Slice 102/155
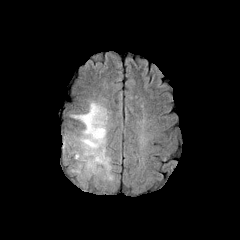
FLAIR MR image.
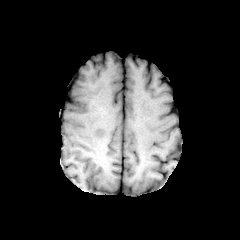
Same slice, T1-weighted MRI.
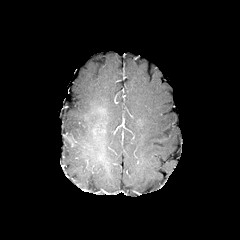
Post-contrast T1-weighted MRI.
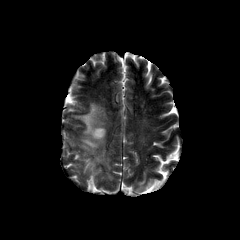
T2-weighted MRI.
- edema: 63 100 113 180